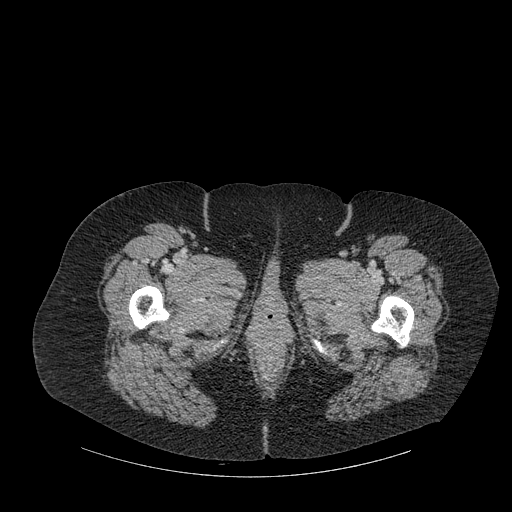
512x512, CT scan slice
Bone: bounding box left=314, top=340, right=323, bottom=351; left=372, top=296, right=413, bottom=346; left=129, top=286, right=169, bottom=328.